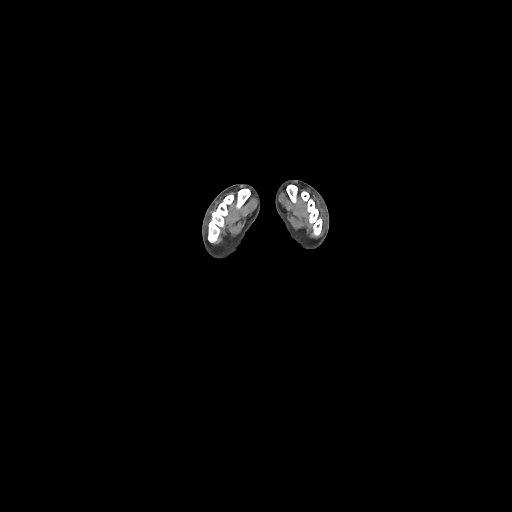

Computed tomography. Bone: <box>301,191,322,235</box>, <box>208,195,234,242</box>, <box>235,189,250,209</box>, <box>286,185,297,203</box>.